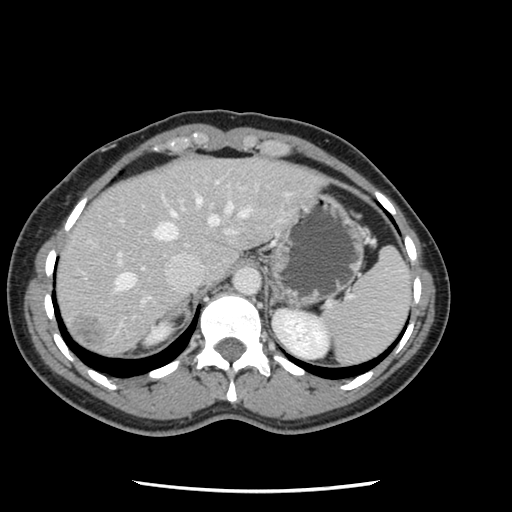

CT slice, Liver, 512x512
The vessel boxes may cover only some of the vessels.
hepatic_vessel:
  - <box>239,209,249,216</box>
  - <box>141,297,148,302</box>
  - <box>208,215,217,224</box>
  - <box>195,196,201,203</box>
  - <box>117,253,120,263</box>
  - <box>170,211,174,215</box>
  - <box>225,203,231,212</box>
  - <box>114,272,134,289</box>
  - <box>154,222,176,239</box>
  - <box>226,229,233,233</box>
liver_tumor:
  - <box>71,317,103,350</box>